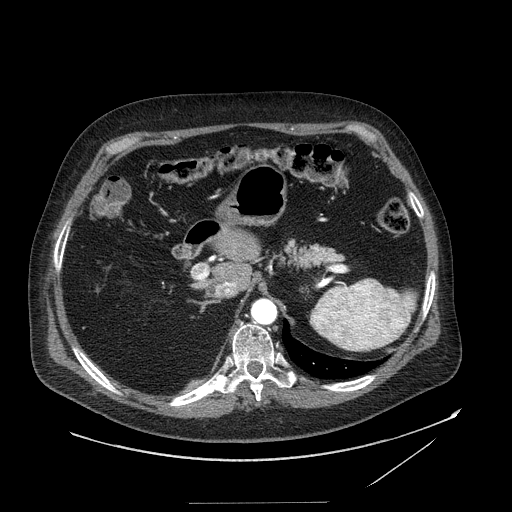

CT | 512x512 | Abdomen

Findings:
- pancreas: bbox(278, 239, 345, 271)